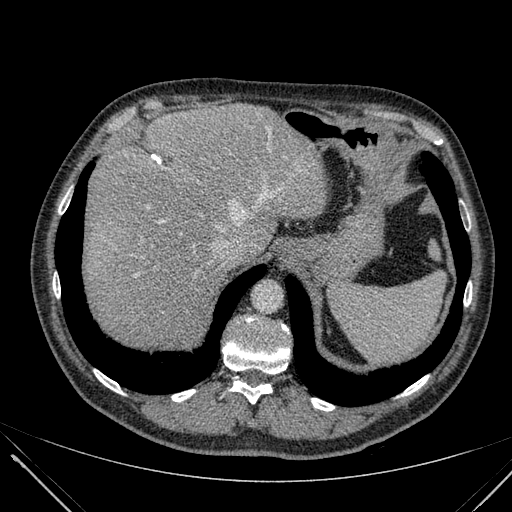

Liver, CT
The liver is located at (83,103,327,348).